FLAIR MR image.
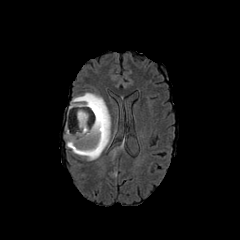
T1-weighted magnetic resonance.
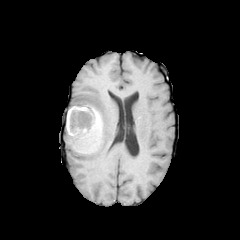
Post-contrast T1-weighted MRI.
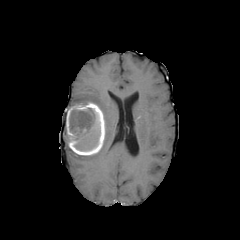
T2-weighted MR.
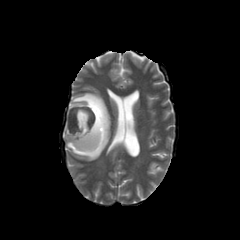
<segmentation>
  <edema>bbox=[71, 92, 111, 160]</edema>
  <enhancing_tumor>bbox=[65, 103, 105, 155]</enhancing_tumor>
  <non-enhancing_tumor_core>bbox=[69, 108, 99, 148]</non-enhancing_tumor_core>
</segmentation>